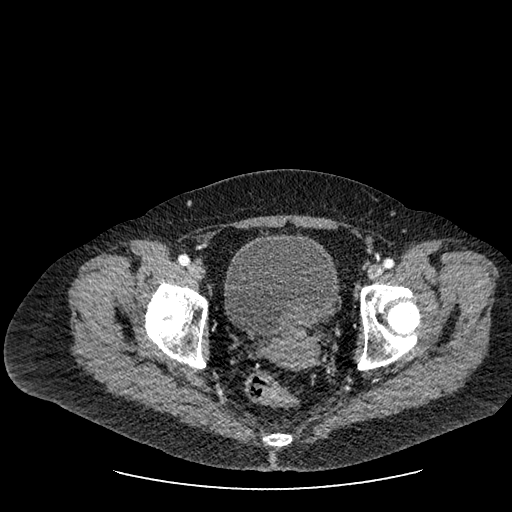

Lower abdomen | CT scan slice | Image size 512x512

Urinary bladder: bounding box bbox=[225, 232, 338, 337].